Slice 64/155. Image size 240x240. Brain.
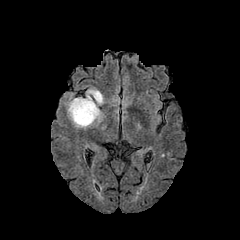
FLAIR MRI.
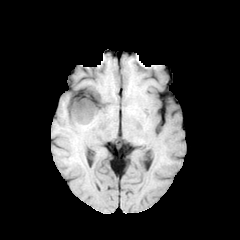
T1-weighted MR of the same slice.
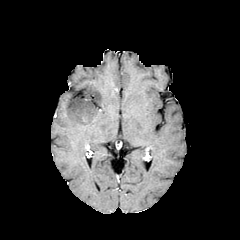
Post-contrast T1-weighted MR image of the same slice.
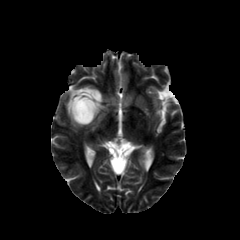
T2-weighted MR image of the same slice.
Segmented structures:
- edema: 67:88:103:127